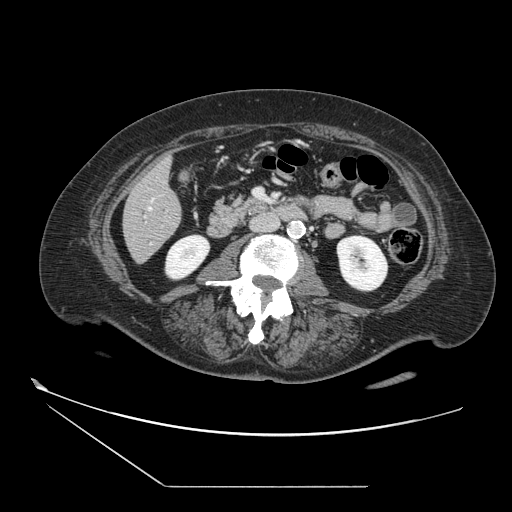
CT scan slice | Abdomen
<segmentation>
  <pancreas>[210, 199, 266, 230]</pancreas>
</segmentation>